Abdomen, CT, Slice index 301
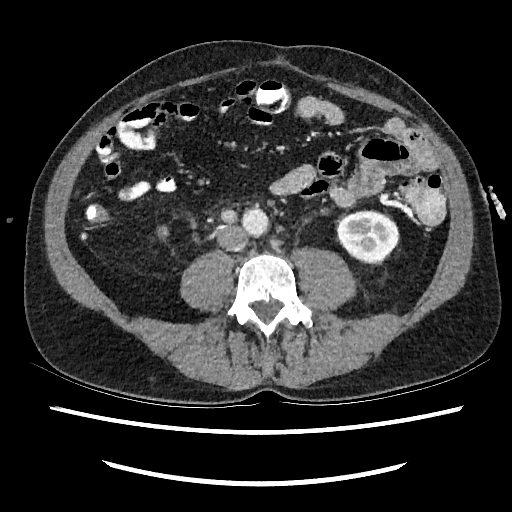 The kidney is located at <bbox>338, 212, 397, 261</bbox>.